Abdomen, 512x512, CT scan slice

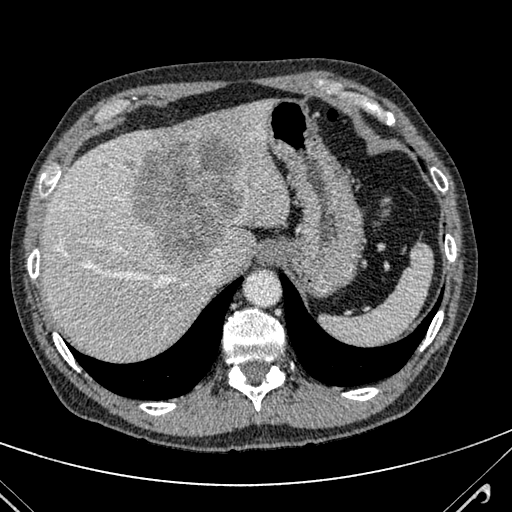 Liver = rect(43, 98, 289, 359).
Liver lesion = rect(128, 160, 135, 169); rect(101, 169, 107, 177); rect(132, 135, 243, 266).